Slice 17 of 40, Image width 35 mm, MR image, Medial temporal lobe
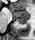

The posterior hippocampus is bounded by rect(18, 20, 26, 24). The anterior hippocampus is located at rect(9, 8, 28, 19).